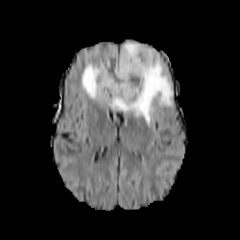
FLAIR MR.
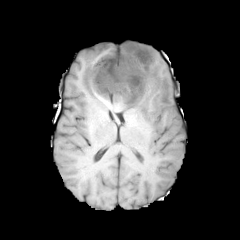
T1-weighted MRI.
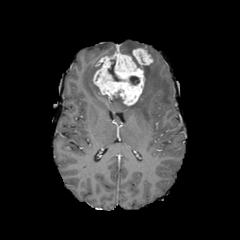
Post-contrast T1-weighted MR of the same slice.
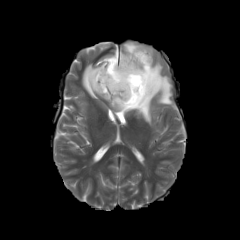
T2-weighted magnetic resonance.
240x240 px. Head.
2 edema regions are located at bbox=[122, 42, 154, 58]; bbox=[81, 61, 173, 124]. 3 non-enhancing tumor core regions are located at bbox=[110, 92, 123, 104]; bbox=[129, 76, 140, 85]; bbox=[108, 60, 122, 81]. 2 enhancing tumor regions are bounded by bbox=[133, 48, 152, 67]; bbox=[93, 52, 144, 105].